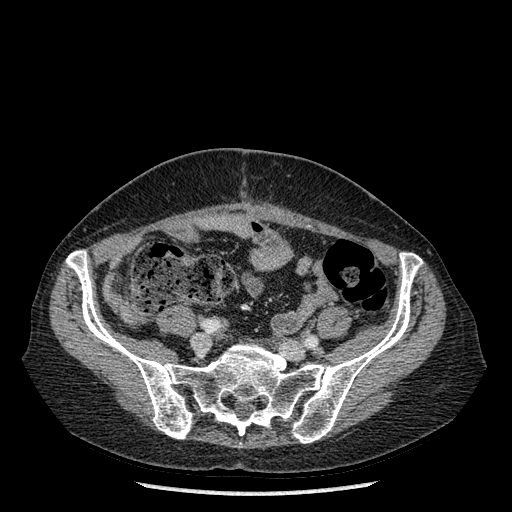 CT
Bone at left=66, top=250, right=423, bottom=443.